Slice index 497, Abdomen, Image width 400 mm, CT

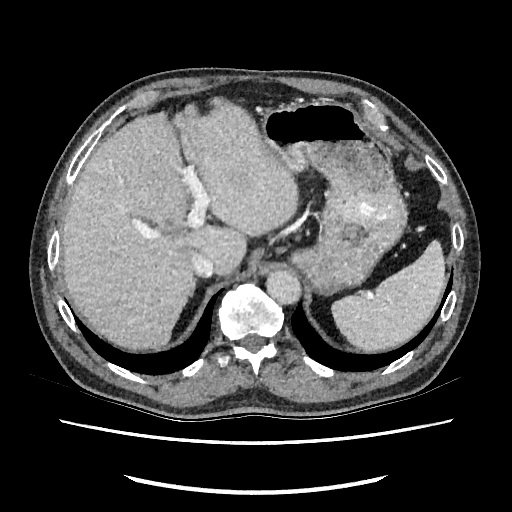
The liver is bounded by 62:106:296:346.